FLAIR MR image.
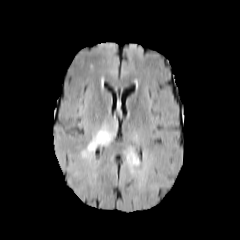
T1-weighted MR image.
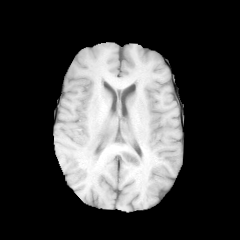
Post-contrast T1-weighted magnetic resonance.
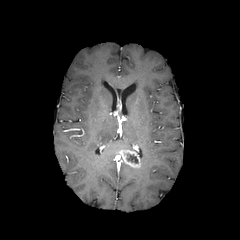
T2-weighted MRI.
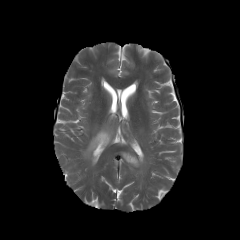
Head.
The enhancing tumor appears at bbox=[119, 149, 140, 167]. The non-enhancing tumor core appears at bbox=[125, 153, 138, 164]. The edema is located at bbox=[81, 124, 114, 161].